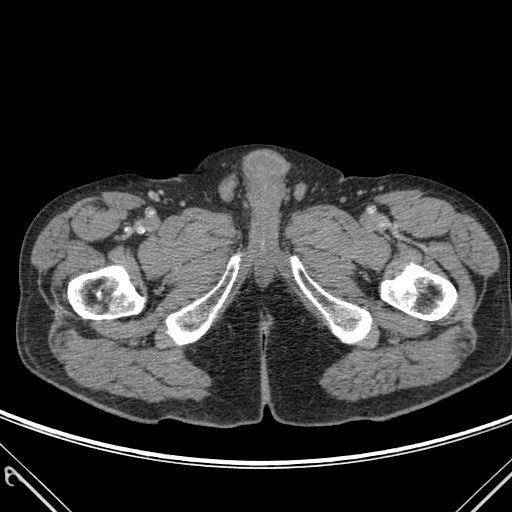
CT image
4 bone regions appear at <bbox>291, 256, 371, 342</bbox>, <bbox>166, 256, 239, 344</bbox>, <bbox>68, 266, 144, 319</bbox>, <bbox>381, 263, 456, 320</bbox>.